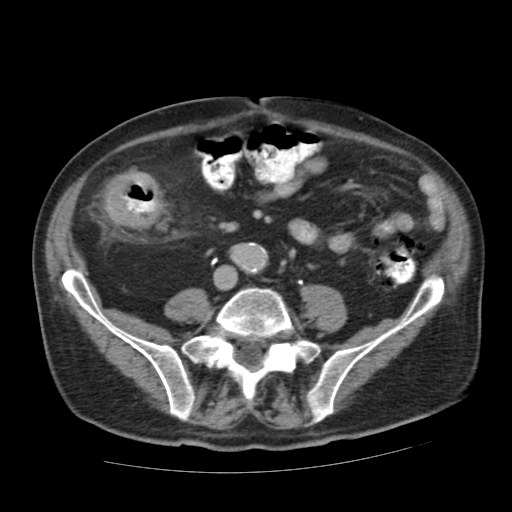 Computed tomography.
colon_tumor:
  - 105 172 159 228